CT image | Slice index 62 | Abdomen

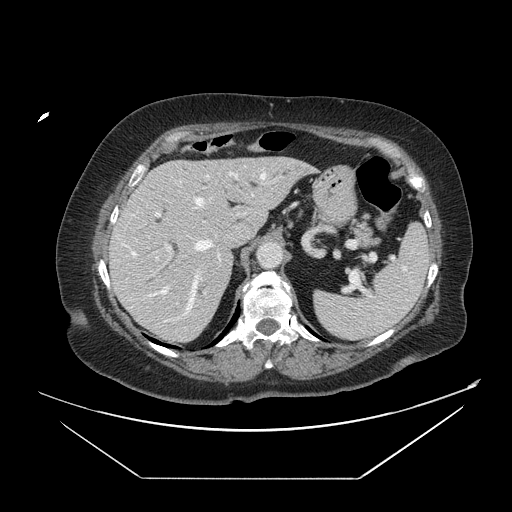 The pancreas is located at x1=351, y1=215, x2=377, y2=246.